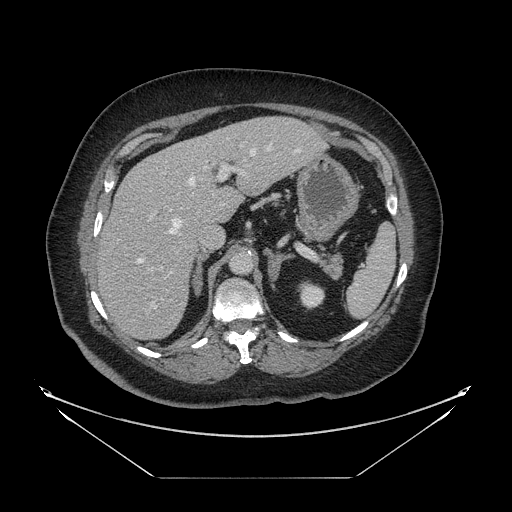
CT image
{
  "pancreas": [
    "323,254,342,279"
  ]
}